512x512 px, CT scan slice
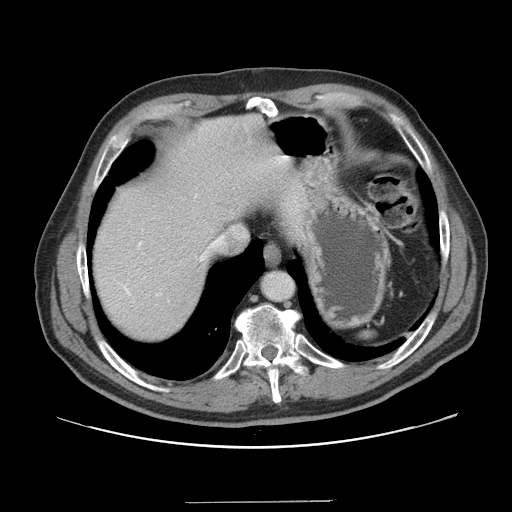

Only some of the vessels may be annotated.
{"hepatic_vessel": ["bbox=[212, 237, 222, 246]"]}